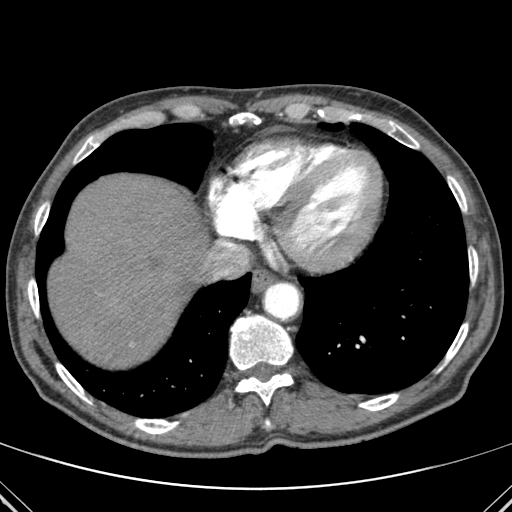
Image size 512x512; CT slice

The liver is located at box(48, 174, 209, 368). 14 bone regions appear at box(28, 279, 38, 316); box(346, 113, 360, 119); box(469, 250, 478, 281); box(56, 363, 91, 403); box(134, 419, 178, 434); box(445, 323, 468, 362); box(383, 121, 419, 148); box(229, 113, 260, 124); box(74, 136, 98, 161); box(34, 203, 49, 234); box(230, 315, 292, 370); box(359, 394, 398, 410); box(448, 176, 466, 211); box(235, 372, 293, 405). 3 lung regions are bounded by box(319, 123, 343, 130); box(36, 123, 251, 417); box(296, 123, 468, 393).